FLAIR MRI.
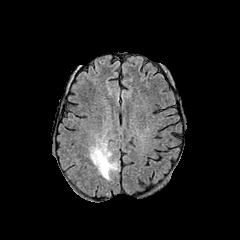
T1-weighted MR.
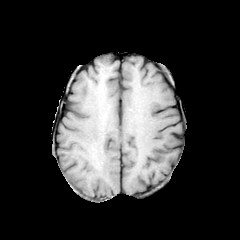
Post-contrast T1-weighted MR.
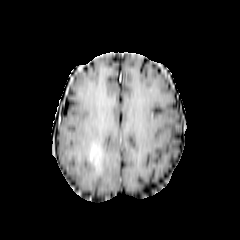
T2-weighted MR.
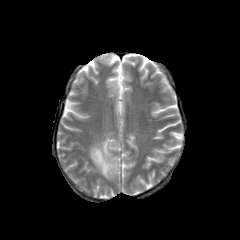
Head
non-enhancing_tumor_core:
  - [x1=97, y1=150, x2=103, y2=170]
edema:
  - [x1=88, y1=130, x2=119, y2=180]
enhancing_tumor:
  - [x1=90, y1=145, x2=101, y2=166]